MRI slice, Medial temporal lobe, Field of view 37 mm wide, 1.00 mm slice spacing

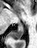 The posterior hippocampus appears at bbox=[11, 24, 23, 40].